Image size 512x512 | CT | Slice index 223 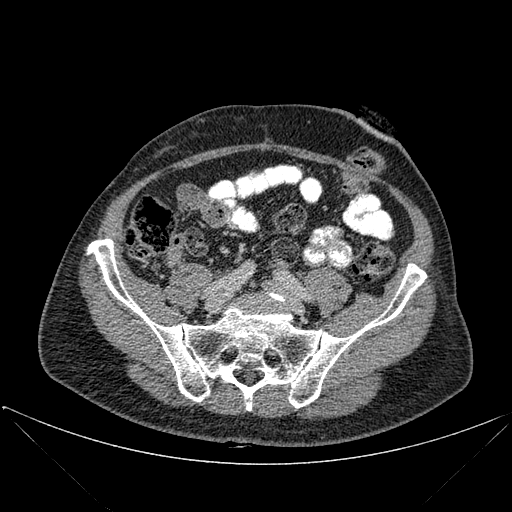

{
  "bone": [
    "(left=87, top=239, right=426, bottom=410)"
  ]
}